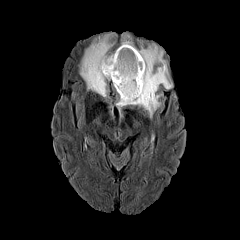
FLAIR MRI.
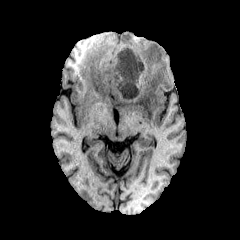
T1-weighted magnetic resonance.
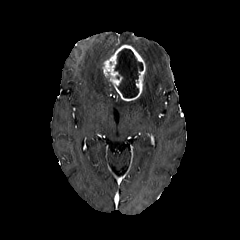
Post-contrast T1-weighted magnetic resonance.
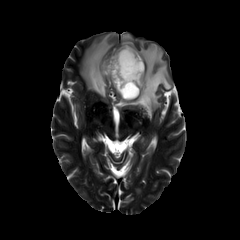
Same slice, T2-weighted magnetic resonance.
Enhancing tumor at region(101, 42, 145, 102).
Non-enhancing tumor core at region(115, 49, 142, 98).
Edema at region(80, 32, 118, 99); region(115, 32, 173, 119).